Slice index 118, Image width 411 mm, CT image, Abdomen 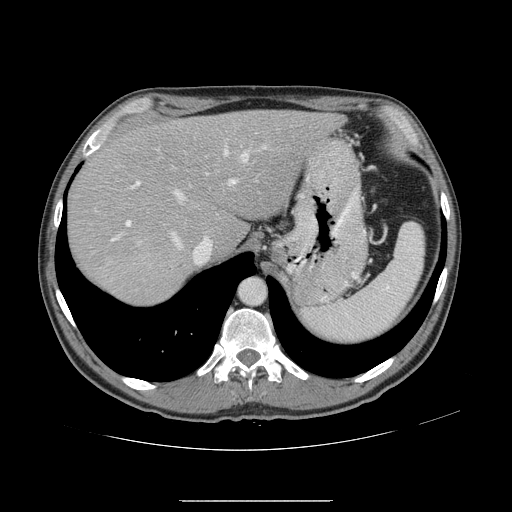
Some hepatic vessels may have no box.
10 hepatic vessel regions are located at region(171, 233, 180, 247); region(224, 145, 227, 154); region(241, 151, 248, 162); region(196, 236, 211, 248); region(174, 190, 185, 199); region(132, 181, 140, 187); region(228, 180, 236, 184); region(263, 145, 266, 147); region(110, 238, 114, 241); region(125, 221, 130, 225).